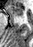

MR. 33x47 px.

Annotated regions:
- anterior hippocampus: 8, 6, 23, 16